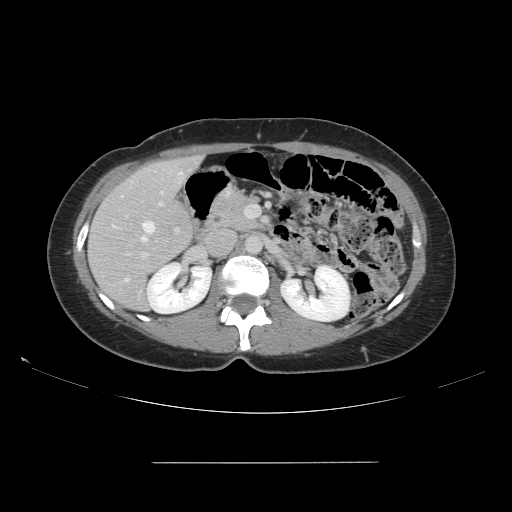

Abdomen, CT slice
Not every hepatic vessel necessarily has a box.
<segmentation>
  <hepatic_vessel>175, 228, 178, 232; 125, 216, 127, 217; 141, 236, 146, 241; 111, 225, 115, 227; 177, 171, 182, 183; 143, 221, 154, 234; 142, 252, 147, 256; 159, 203, 162, 205; 123, 279, 128, 281; 161, 191, 163, 193</hepatic_vessel>
</segmentation>